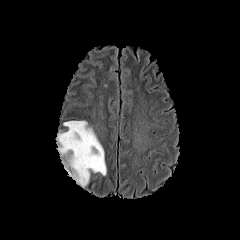
FLAIR MR image.
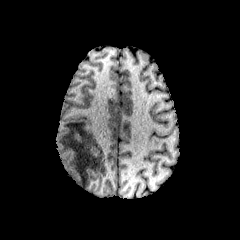
Same slice, T1-weighted MR image.
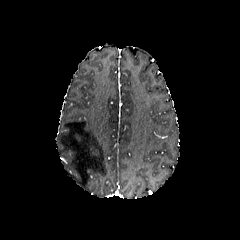
Same slice, post-contrast T1-weighted MR.
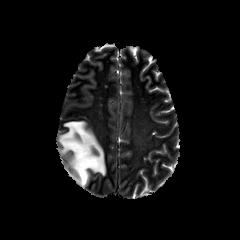
T2-weighted MRI of the same slice.
The edema is at (x1=55, y1=121, x2=106, y2=188).